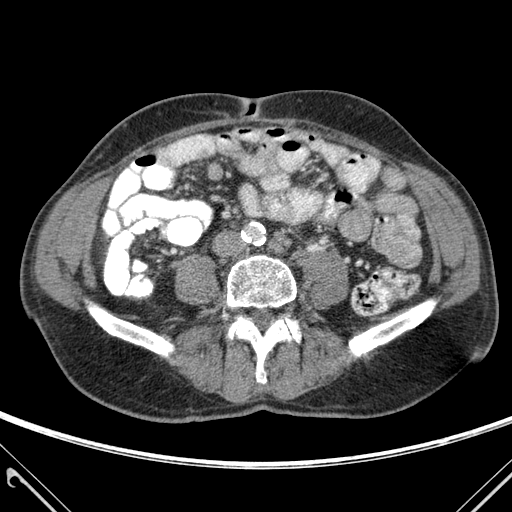

512x512. CT scan slice. 4 bone regions are bounded by (left=349, top=301, right=434, bottom=355), (left=228, top=317, right=300, bottom=383), (left=89, top=306, right=172, bottom=355), (left=227, top=256, right=296, bottom=307).